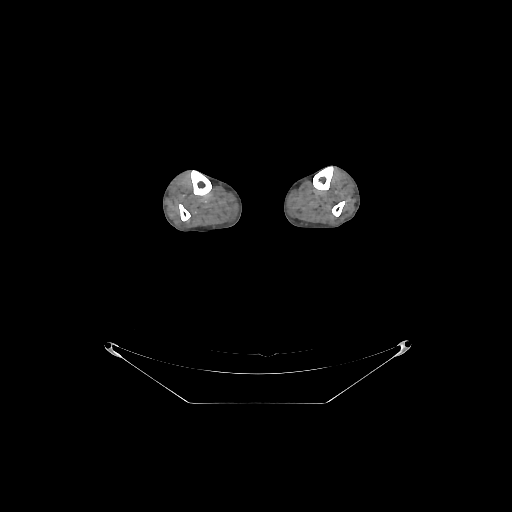
Computed tomography | 512x512
bone:
  - 191, 170, 211, 195
  - 179, 204, 190, 221
  - 332, 201, 344, 216
  - 313, 166, 333, 190